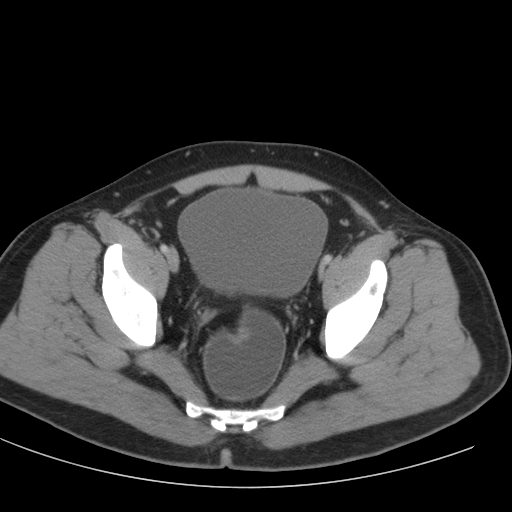

CT scan slice
{"urinary_bladder": ["region(181, 186, 327, 298)"]}